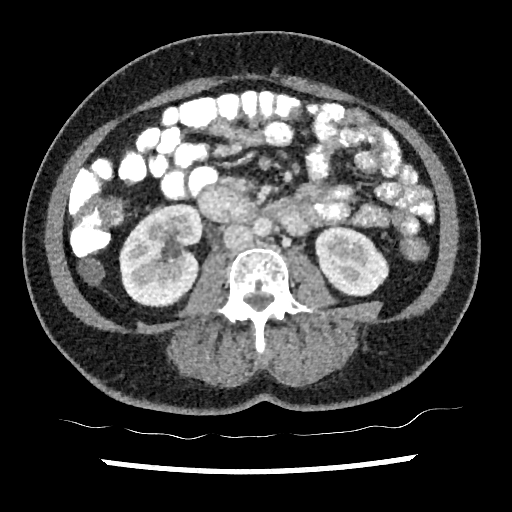

CT slice | Abdomen | 512x512 px
Kidney — 120 205 201 305, 316 228 386 295.